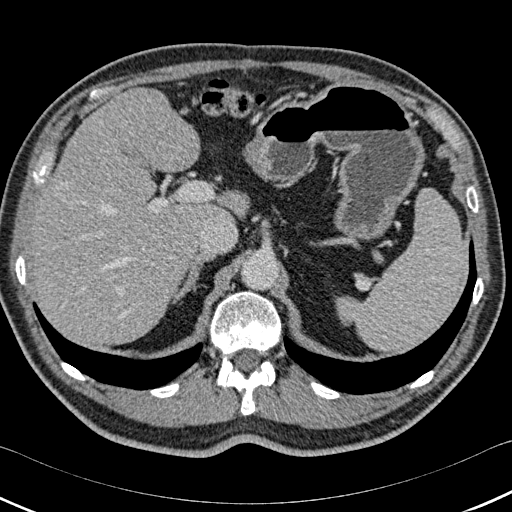
CT

bone: (14,256,25,284), (33,165,46,184), (61,362,85,380), (210,292,280,414), (473,278,483,304), (410,371,433,388), (311,382,339,398), (150,383,178,397), (466,186,478,212) | lung: (33,302,202,390), (283,239,476,394) | liver: (221,192,242,207), (34,87,231,344)